CT; Slice index 16; 512x512 px
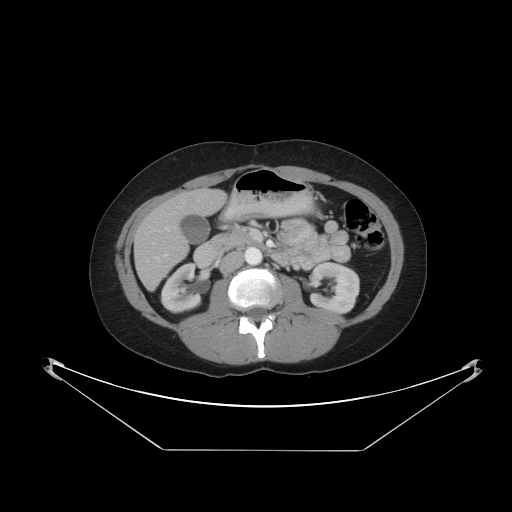

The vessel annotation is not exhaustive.
hepatic_vessel:
  - 156 257 160 261
  - 165 227 175 229
  - 164 254 166 256